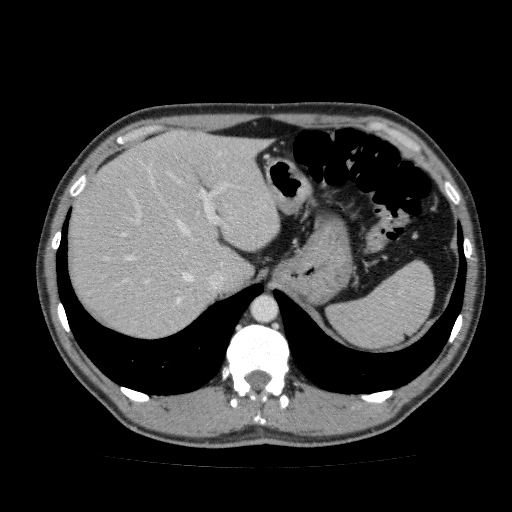 512x512 | Abdomen | CT scan slice
Segmented structures:
* liver: x1=69, y1=129, x2=279, y2=340